Thorax. Field of view 466 mm wide, 1.25 mm slice spacing. CT.
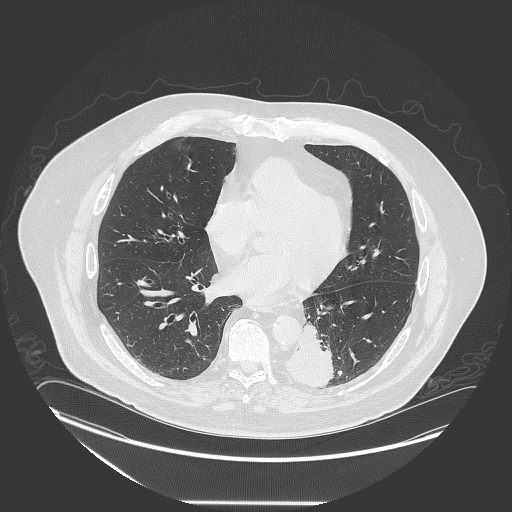
<segmentation>
  <lung_tumor>[286, 322, 337, 388]</lung_tumor>
</segmentation>